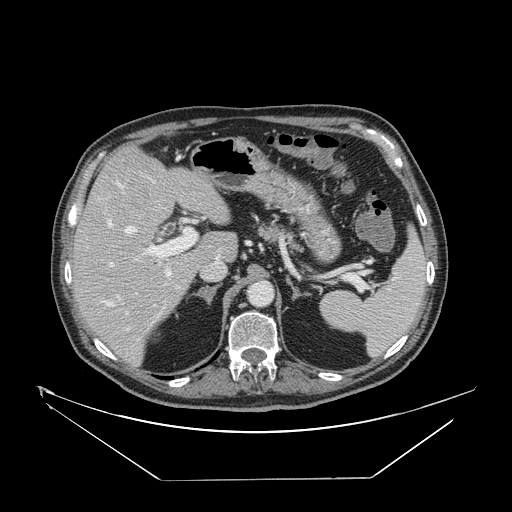
Abdomen | CT slice
pancreas:
  - <box>251,218,306,253</box>